FLAIR MR image.
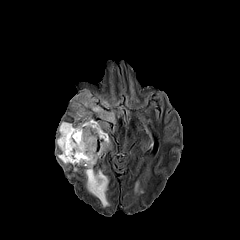
T1-weighted MRI.
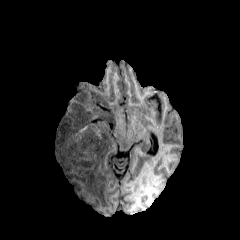
Post-contrast T1-weighted MRI.
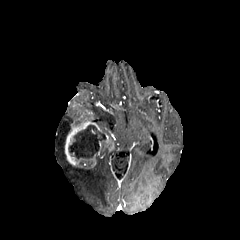
T2-weighted MRI.
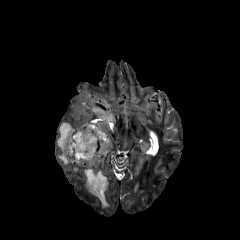
Head
The enhancing tumor appears at left=64, top=93, right=114, bottom=169. 3 edema regions appear at left=55, top=121, right=70, bottom=170; left=83, top=88, right=116, bottom=130; left=82, top=169, right=109, bottom=207. The non-enhancing tumor core lies within left=69, top=124, right=106, bottom=158.